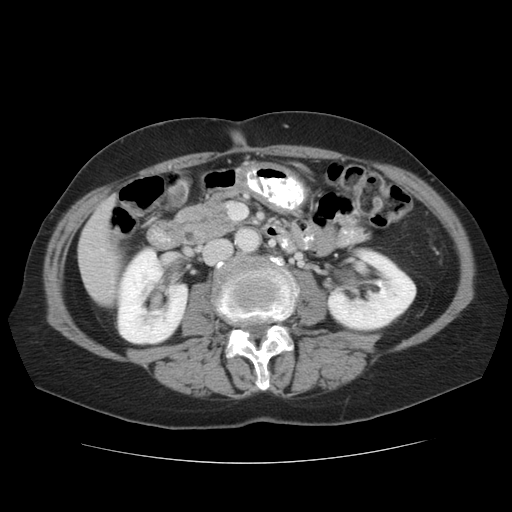 CT image
Kidney: x1=328, y1=250, x2=414, y2=328; x1=118, y1=249, x2=186, y2=342.
Bone: x1=213, y1=255, x2=295, y2=390.
Liver: x1=78, y1=195, x2=115, y2=308; x1=120, y1=249, x2=124, y2=263.